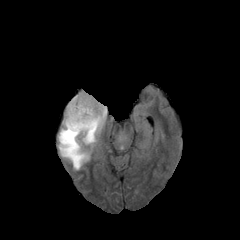
FLAIR MR image.
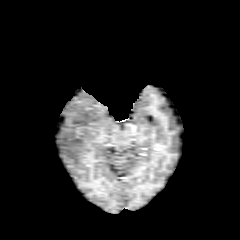
Same slice, T1-weighted MR.
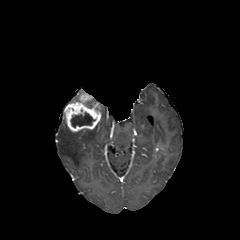
Post-contrast T1-weighted MR of the same slice.
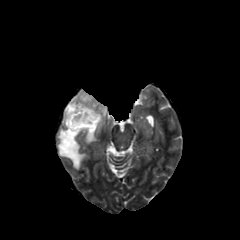
Same slice, T2-weighted MR.
Head | 240x240 px
non-enhancing_tumor_core:
  - bbox=[70, 113, 95, 127]
edema:
  - bbox=[57, 104, 107, 169]
enhancing_tumor:
  - bbox=[64, 91, 102, 132]